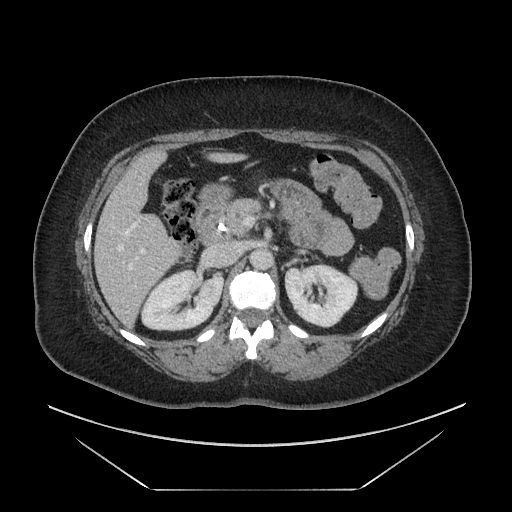
CT image
{"pancreas": ["226 199 261 235"]}